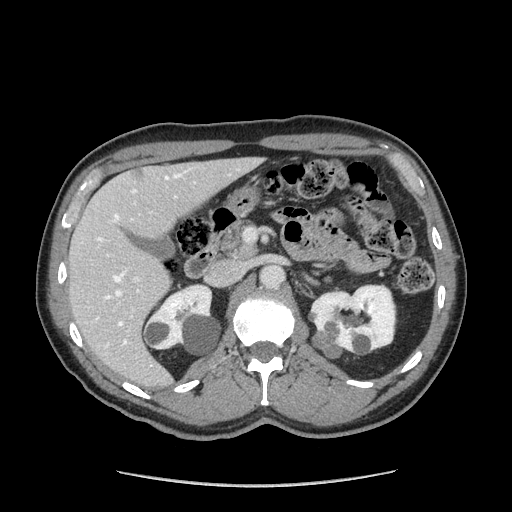

CT
Findings:
• pancreas: 222:221:254:256